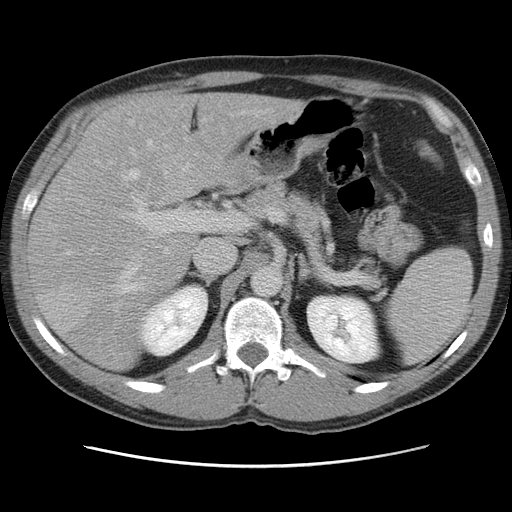
512x512, CT, Abdomen

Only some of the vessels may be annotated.
Principal 15 of 26 hepatic vessel regions: (left=148, top=140, right=153, bottom=150), (left=129, top=199, right=146, bottom=218), (left=118, top=260, right=143, bottom=292), (left=130, top=147, right=136, bottom=156), (left=135, top=254, right=140, bottom=258), (left=241, top=110, right=269, bottom=116), (left=91, top=247, right=94, bottom=251), (left=186, top=228, right=195, bottom=231), (left=143, top=317, right=145, bottom=320), (left=123, top=169, right=139, bottom=184), (left=109, top=161, right=115, bottom=163), (left=151, top=240, right=153, bottom=243), (left=165, top=172, right=167, bottom=177), (left=202, top=118, right=206, bottom=121), (left=65, top=251, right=71, bottom=254).
Liver tumor: (left=42, top=285, right=87, bottom=334), (left=111, top=111, right=134, bottom=131).